FLAIR magnetic resonance.
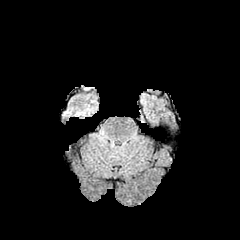
T1-weighted MR.
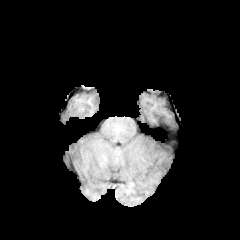
Post-contrast T1-weighted MR.
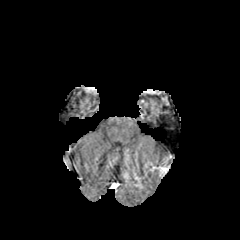
T2-weighted MR image.
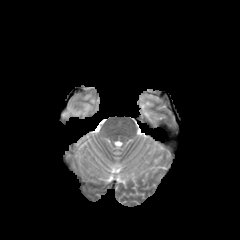
Edema: bounding box (x1=62, y1=105, x2=84, y2=117).